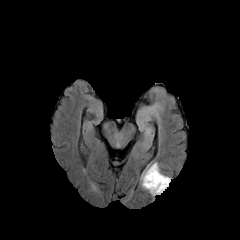
FLAIR magnetic resonance.
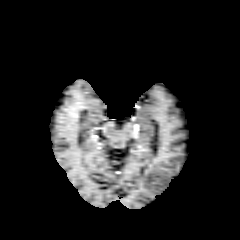
T1-weighted magnetic resonance of the same slice.
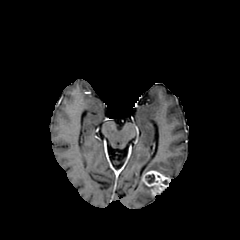
Post-contrast T1-weighted MR.
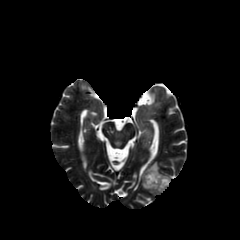
T2-weighted MR.
{
  "non-enhancing_tumor_core": [
    "l=146, t=174, r=156, b=183"
  ],
  "enhancing_tumor": [
    "l=142, t=170, r=170, b=195"
  ],
  "edema": [
    "l=139, t=161, r=162, b=196"
  ]
}